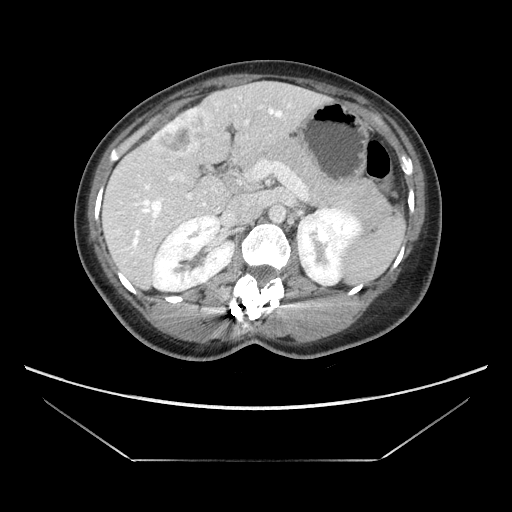
Liver | Computed tomography

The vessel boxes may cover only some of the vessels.
liver_tumor:
  - {"x1": 156, "y1": 107, "x2": 208, "y2": 156}
hepatic_vessel:
  - {"x1": 254, "y1": 160, "x2": 288, "y2": 184}
  - {"x1": 148, "y1": 203, "x2": 159, "y2": 212}
  - {"x1": 170, "y1": 173, "x2": 184, "y2": 180}
  - {"x1": 188, "y1": 194, "x2": 190, "y2": 196}